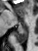
MR | Hippocampus
Segmented structures:
* posterior hippocampus: 16:29:26:43